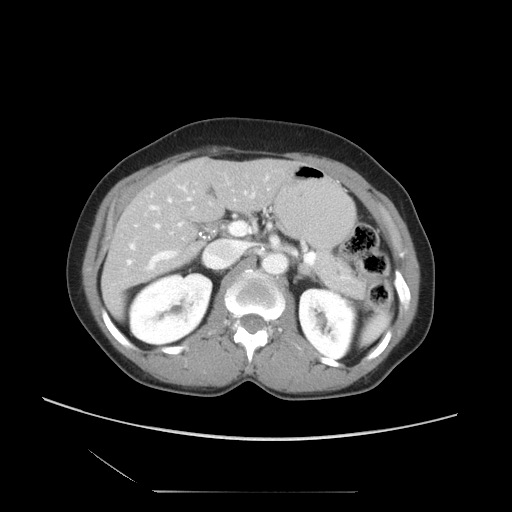

CT scan slice
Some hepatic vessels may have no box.
{
  "partial": true,
  "hepatic_vessel": {
    "n_total": 17,
    "boxes": [
      "bbox(129, 243, 134, 248)",
      "bbox(149, 205, 158, 209)",
      "bbox(145, 250, 176, 270)",
      "bbox(265, 176, 267, 179)",
      "bbox(126, 259, 131, 264)",
      "bbox(154, 223, 159, 227)",
      "bbox(233, 198, 235, 200)",
      "bbox(244, 191, 254, 197)",
      "bbox(177, 222, 181, 226)",
      "bbox(177, 184, 185, 191)",
      "bbox(150, 192, 152, 195)",
      "bbox(167, 198, 171, 201)",
      "bbox(186, 196, 190, 199)",
      "bbox(181, 237, 183, 239)",
      "bbox(134, 225, 136, 226)"
    ]
  }
}